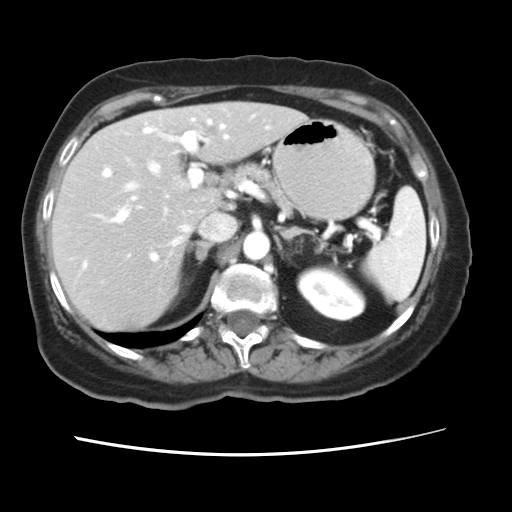

CT image, 512x512 px, Abdomen
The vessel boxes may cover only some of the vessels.
The largest 15 hepatic vessel regions (of 20) appear at <bbox>207, 120, 210, 124</bbox>, <bbox>180, 226, 190, 232</bbox>, <bbox>164, 208, 166, 213</bbox>, <bbox>170, 238, 182, 245</bbox>, <bbox>150, 253, 157, 261</bbox>, <bbox>125, 182, 137, 190</bbox>, <bbox>148, 163, 159, 174</bbox>, <bbox>102, 168, 111, 177</bbox>, <bbox>251, 115, 254, 118</bbox>, <bbox>144, 127, 179, 140</bbox>, <bbox>204, 139, 208, 142</bbox>, <bbox>82, 262, 86, 268</bbox>, <bbox>220, 125, 224, 128</bbox>, <bbox>131, 197, 135, 199</bbox>, <bbox>94, 207, 129, 223</bbox>.